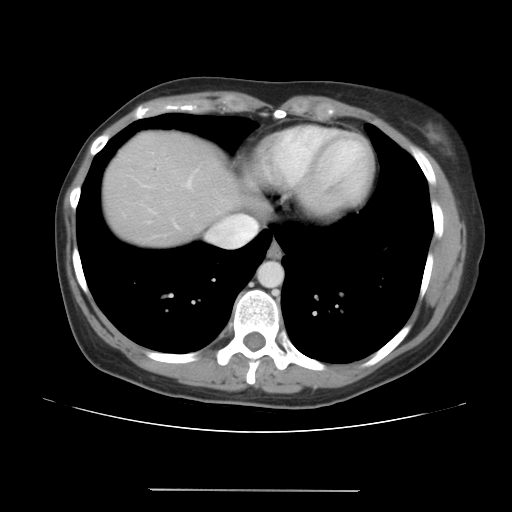
CT scan slice, 512x512 px, Abdomen

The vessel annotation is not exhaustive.
Hepatic vessel: bounding box region(207, 215, 257, 246).